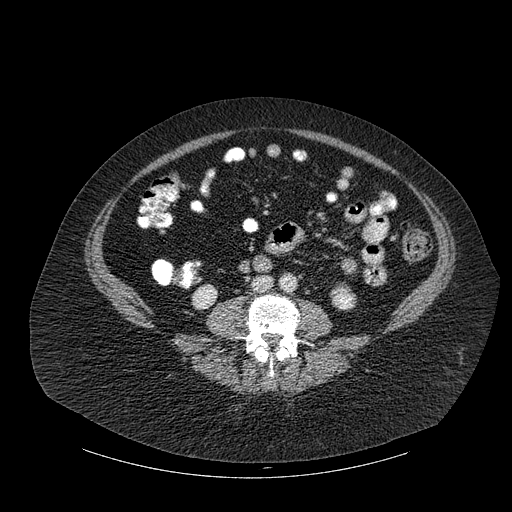
CT, Abdomen, 512x512
Kidney: bounding box [193, 285, 216, 309], [332, 288, 353, 309].
Bone: bounding box [241, 295, 300, 378].